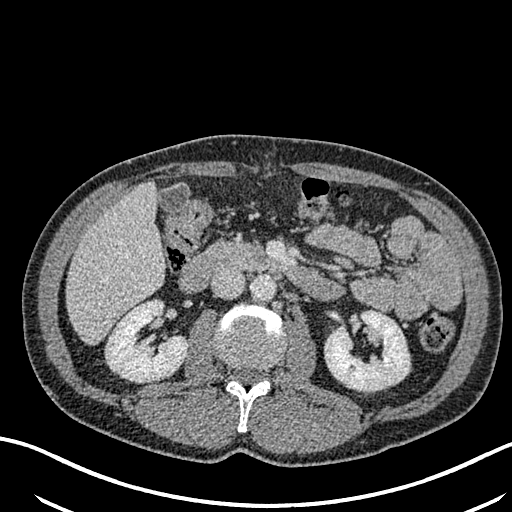

CT image

Kidney — bbox(106, 301, 187, 381); bbox(325, 311, 409, 390).
Liver — bbox(67, 181, 164, 343).